CT. Slice 83/147.
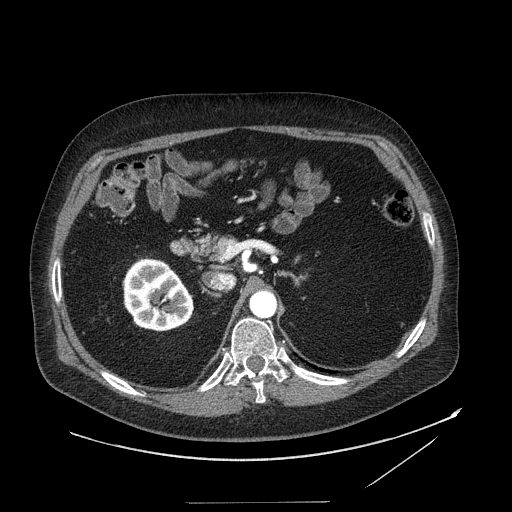 Pancreas at 193, 233, 232, 263.